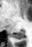
MRI slice
posterior_hippocampus:
  - l=11, t=30, r=24, b=39